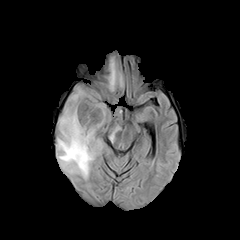
FLAIR MRI.
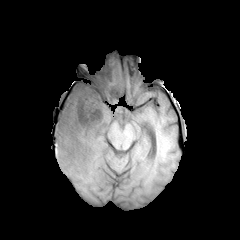
Same slice, T1-weighted magnetic resonance.
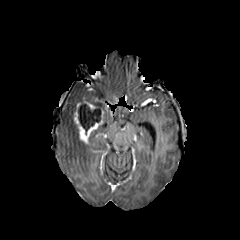
Post-contrast T1-weighted MRI of the same slice.
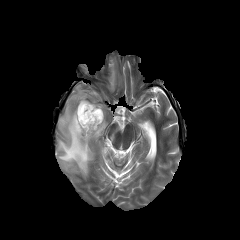
Same slice, T2-weighted magnetic resonance.
Brain.
<segmentation>
  <edema>[x1=108, y1=62, x2=116, y2=91], [x1=58, y1=88, x2=102, y2=177], [x1=94, y1=106, x2=110, y2=131]</edema>
  <non-enhancing_tumor_core>[x1=76, y1=96, x2=107, y2=131], [x1=72, y1=114, x2=79, y2=139]</non-enhancing_tumor_core>
  <enhancing_tumor>[x1=73, y1=105, x2=103, y2=144]</enhancing_tumor>
</segmentation>